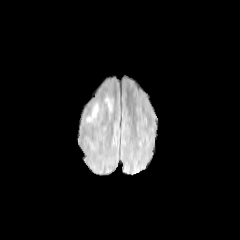
FLAIR MRI.
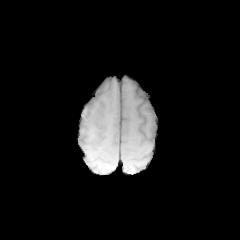
T1-weighted MR of the same slice.
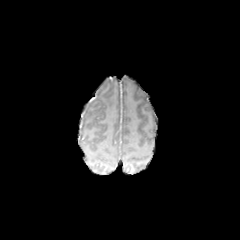
Same slice, post-contrast T1-weighted MR.
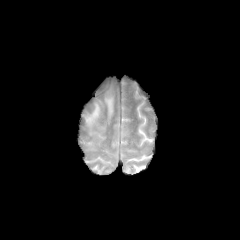
T2-weighted MRI of the same slice.
2 edema regions are located at <bbox>87, 104, 99, 121</bbox>, <bbox>106, 96, 113, 110</bbox>.